Slice 30/81. Abdomen. CT.
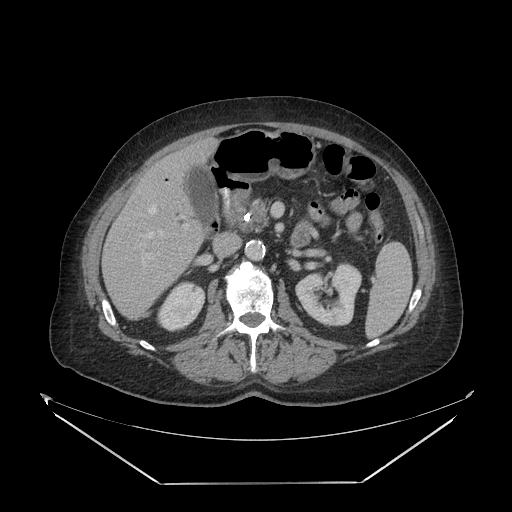
Pancreas: bounding box (243,220,259,231), (253,199,268,228).
Pancreatic tumor: bounding box (250,201,267,228).